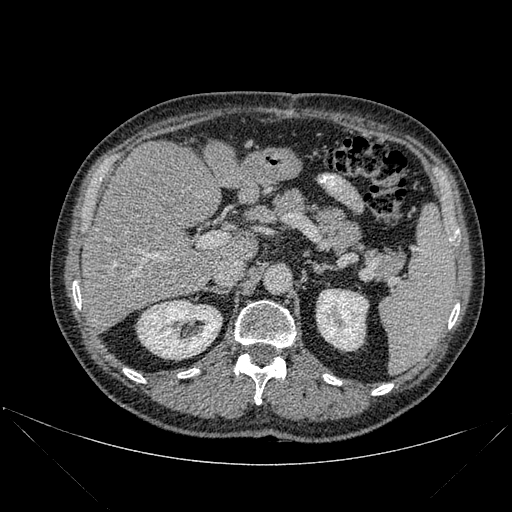

Liver; CT slice; 512x512
liver: [x1=203, y1=141, x2=241, y2=186], [x1=238, y1=182, x2=257, y2=202], [x1=241, y1=231, x2=252, y2=259], [x1=80, y1=141, x2=220, y2=331] | bone: [x1=372, y1=384, x2=393, y2=395], [x1=178, y1=368, x2=199, y2=377], [x1=234, y1=301, x2=295, y2=347], [x1=234, y1=354, x2=286, y2=404], [x1=323, y1=374, x2=341, y2=384], [x1=72, y1=281, x2=81, y2=308], [x1=123, y1=368, x2=145, y2=382], [x1=448, y1=303, x2=459, y2=328], [x1=449, y1=230, x2=458, y2=240] | kidney: [x1=316, y1=289, x2=368, y2=350], [x1=137, y1=300, x2=221, y2=359]